Slice 56 of 81. Liver. Computed tomography. 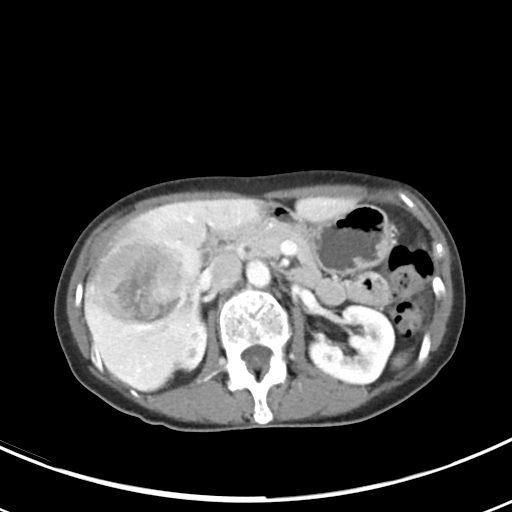

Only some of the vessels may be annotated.
The liver tumor is at 89,220,200,338.